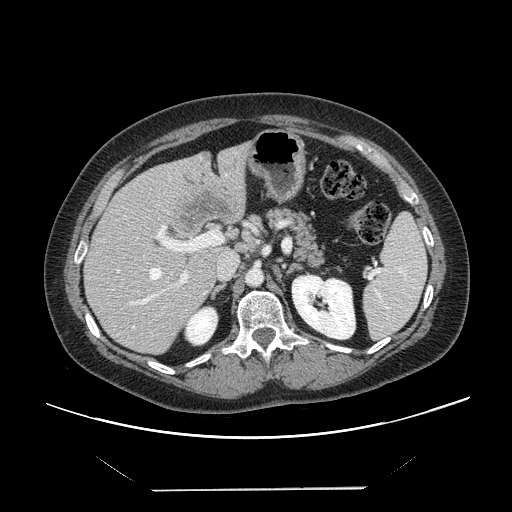
Liver; CT scan slice

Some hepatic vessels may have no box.
hepatic_vessel:
  - (left=148, top=266, right=162, bottom=281)
  - (left=155, top=224, right=222, bottom=252)
  - (left=129, top=270, right=188, bottom=304)
  - (left=218, top=251, right=237, bottom=278)
  - (left=116, top=269, right=119, bottom=272)
liver_tumor:
  - (left=169, top=183, right=240, bottom=236)